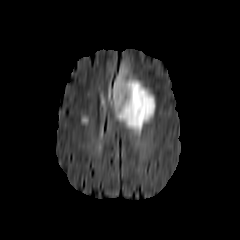
FLAIR MRI.
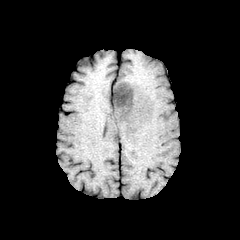
T1-weighted MRI.
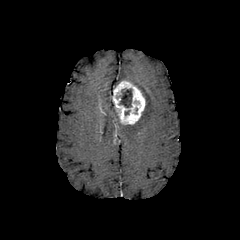
Post-contrast T1-weighted MR.
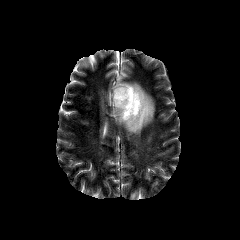
Same slice, T2-weighted MR image.
Head; 240x240 px
edema: rect(111, 99, 118, 120); rect(122, 79, 155, 135); rect(114, 65, 127, 86) | non-enhancing tumor core: rect(120, 89, 132, 107) | enhancing tumor: rect(112, 81, 145, 124)